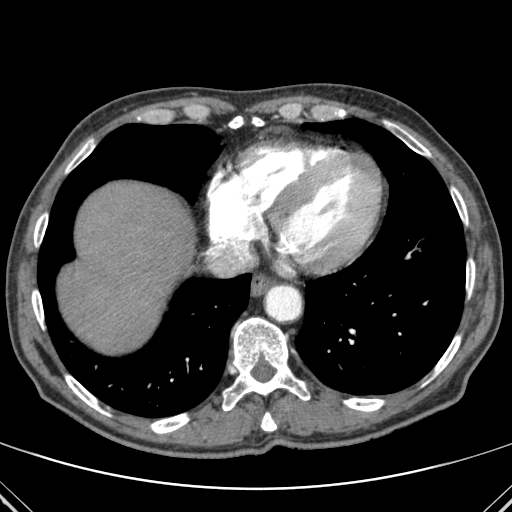 CT
{
  "lung": [
    "37 124 251 417",
    "295 118 465 394"
  ],
  "liver": [
    "58 181 196 353"
  ],
  "bone": [
    "343 398 384 411",
    "31 290 43 327",
    "150 413 189 433",
    "229 116 243 128",
    "252 117 263 126",
    "222 318 309 410",
    "401 130 430 156",
    "451 187 467 224",
    "34 213 47 246",
    "261 412 276 431",
    "433 335 460 375",
    "65 139 94 172",
    "65 375 108 415",
    "466 259 475 295"
  ]
}